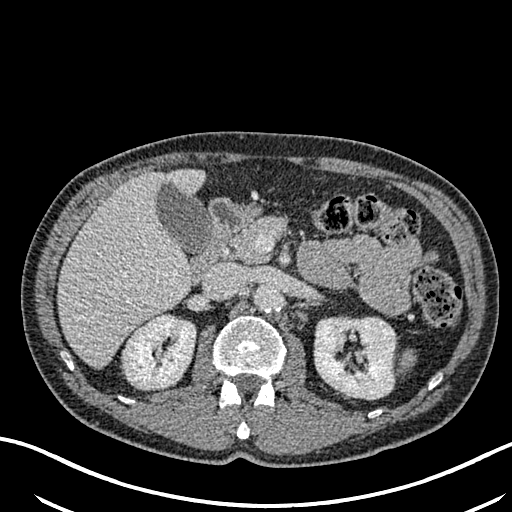 CT scan slice
<segmentation>
  <liver>57, 170, 204, 368</liver>
  <kidney>315, 318, 394, 396; 123, 316, 195, 388</kidney>
</segmentation>